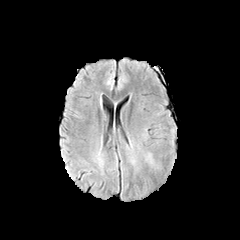
FLAIR magnetic resonance.
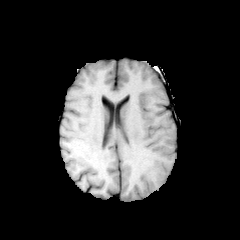
T1-weighted MR image of the same slice.
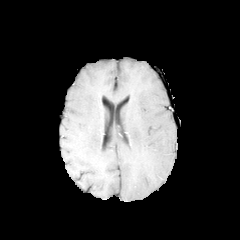
Post-contrast T1-weighted MR image.
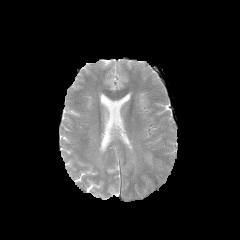
T2-weighted magnetic resonance.
Brain
edema: bbox=[145, 153, 153, 163]